Slice 516/722, CT image

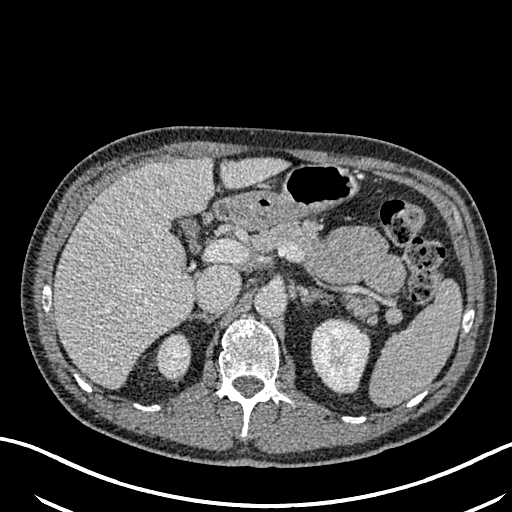
2 liver regions appear at 221 157 287 188, 55 159 212 387. The focal liver lesion is at 154 175 170 188. 2 kidney regions are located at 158 336 189 376, 312 321 368 391.